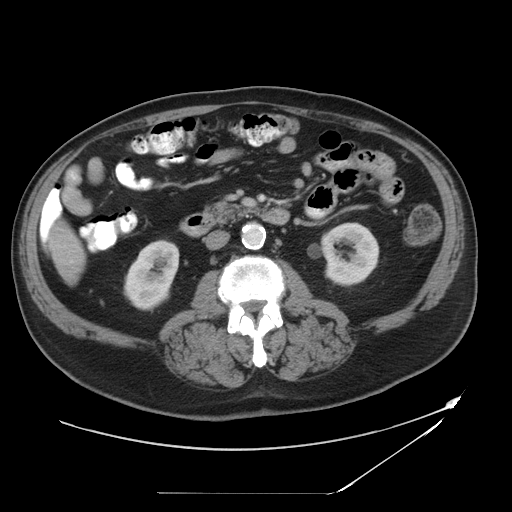
CT

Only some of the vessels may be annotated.
4 hepatic vessel regions are located at bbox(68, 235, 72, 239); bbox(56, 258, 61, 261); bbox(52, 240, 78, 255); bbox(69, 256, 79, 263).